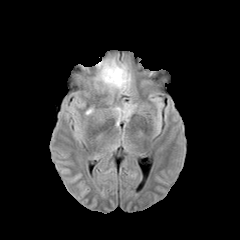
FLAIR MR.
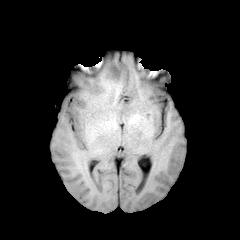
T1-weighted MR image.
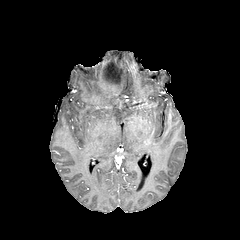
Post-contrast T1-weighted MR.
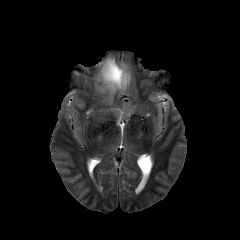
T2-weighted magnetic resonance.
2 edema regions appear at 113, 107, 125, 117; 94, 56, 131, 101. The non-enhancing tumor core lies within 101, 60, 113, 85.